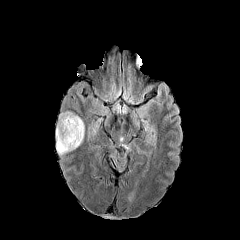
FLAIR MR.
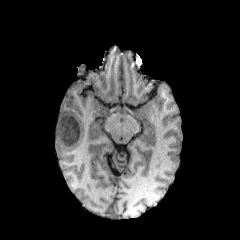
T1-weighted MR image.
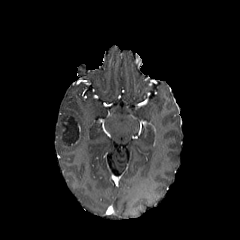
Post-contrast T1-weighted MR of the same slice.
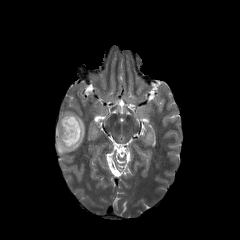
T2-weighted MRI.
Brain. 240x240.
The non-enhancing tumor core appears at (59, 116, 80, 145). The edema appears at (55, 111, 84, 155).